CT scan slice, Slice 142 of 244, Abdomen, Image width 409 mm 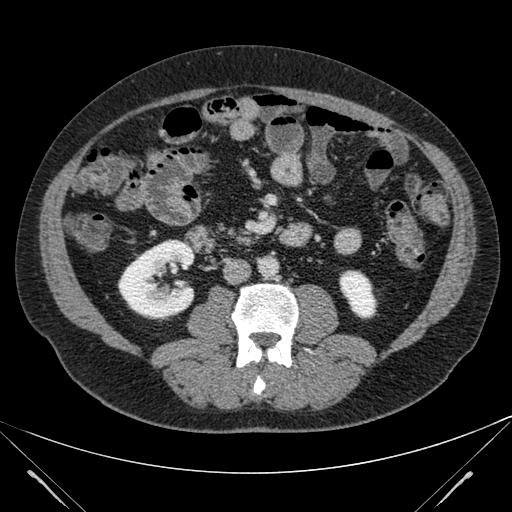

Kidney: region(340, 271, 375, 316); region(119, 240, 193, 317).